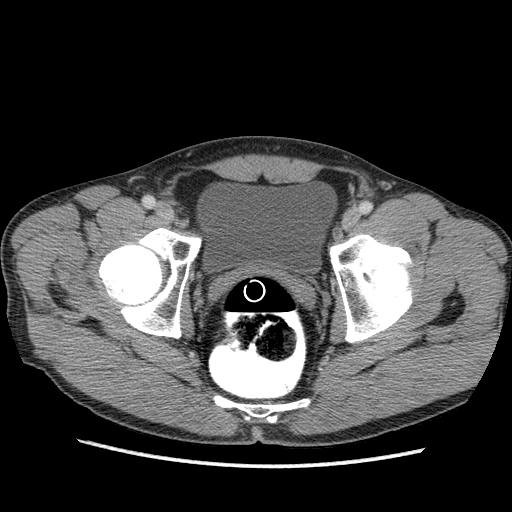
Computed tomography | Pelvis | Image size 512x512

Annotated regions:
• urinary bladder: (left=197, top=181, right=336, bottom=275)